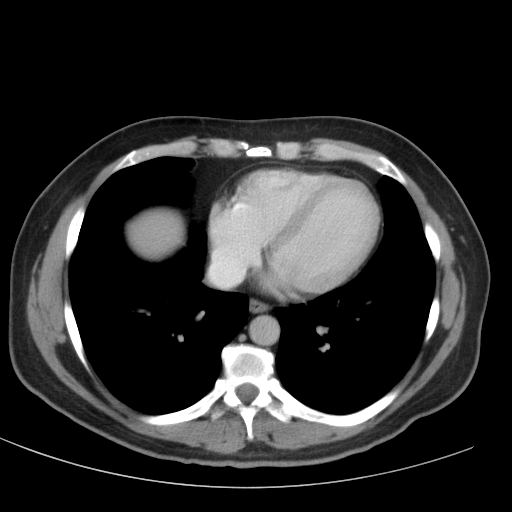

CT image | Abdomen

liver:
  - <box>137,217,177,249</box>